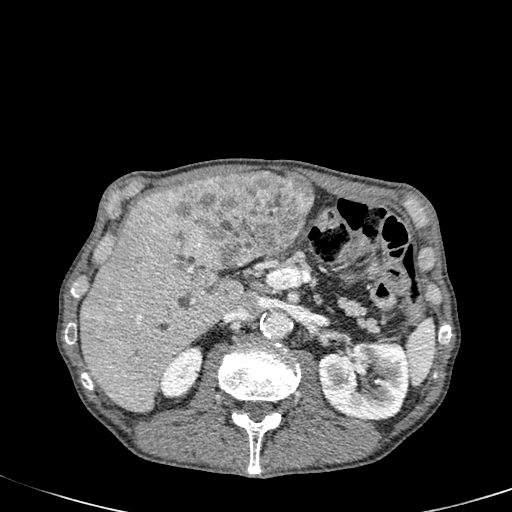
CT image.

Kidney — 320,344,409,418; 160,348,201,396.
Hepatic lesion — 176,172,313,272.
Liver — 80,182,243,410.